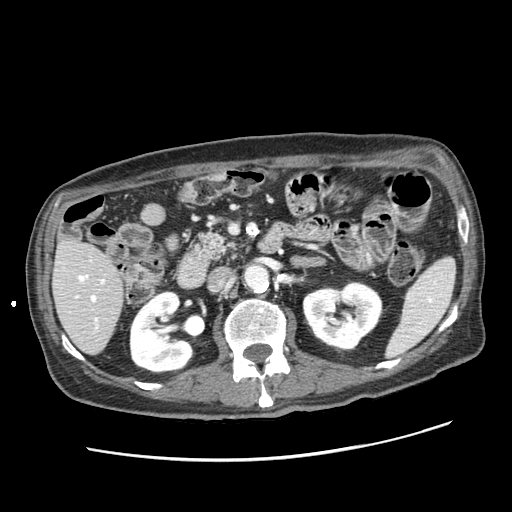 Abdomen. CT.

Pancreas: (x1=200, y1=234, x2=230, y2=259).